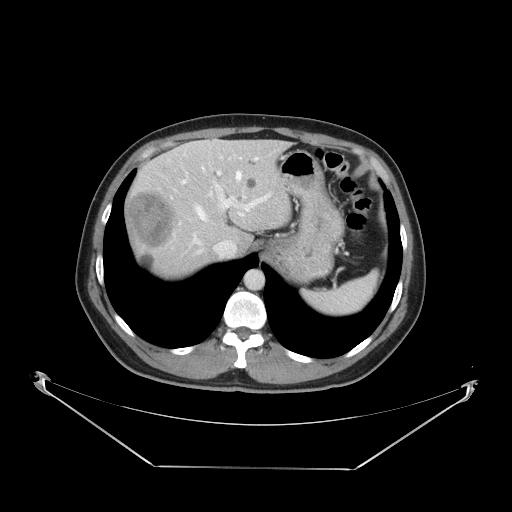
Computed tomography. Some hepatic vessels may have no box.
The liver tumor appears at (left=129, top=192, right=176, bottom=247). 7 hepatic vessel regions appear at (left=227, top=195, right=268, bottom=210), (left=237, top=171, right=240, bottom=179), (left=195, top=207, right=206, bottom=219), (left=185, top=230, right=204, bottom=255), (left=203, top=168, right=206, bottom=175), (left=185, top=156, right=187, bottom=157), (left=184, top=172, right=187, bottom=181).